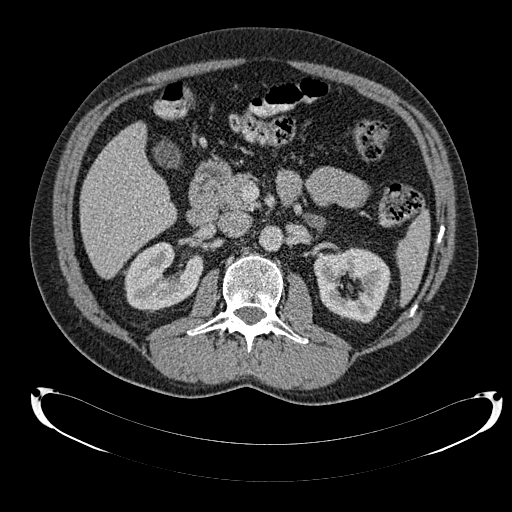

CT slice.

liver: bbox=[80, 123, 176, 277] | kidney: bbox=[314, 249, 389, 322]; bbox=[125, 243, 202, 309]